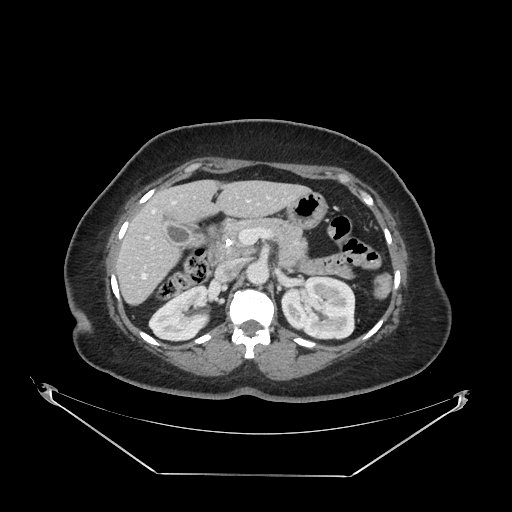

CT scan slice

Annotated regions:
- pancreas: {"x1": 225, "y1": 218, "x2": 308, "y2": 269}